CT scan slice, Slice index 514, 512x512 px, Field of view 350x350 mm
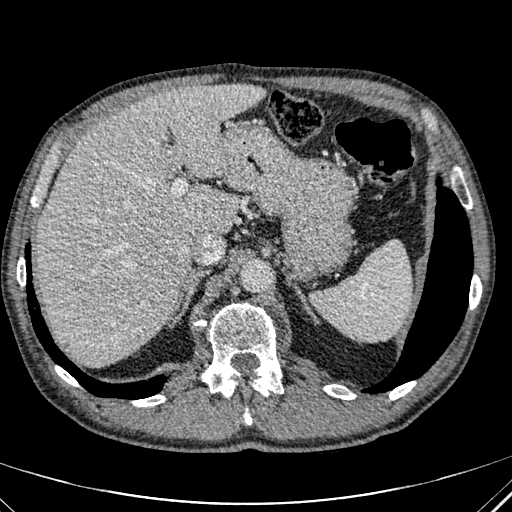
Liver: bounding box 37, 84, 265, 365.